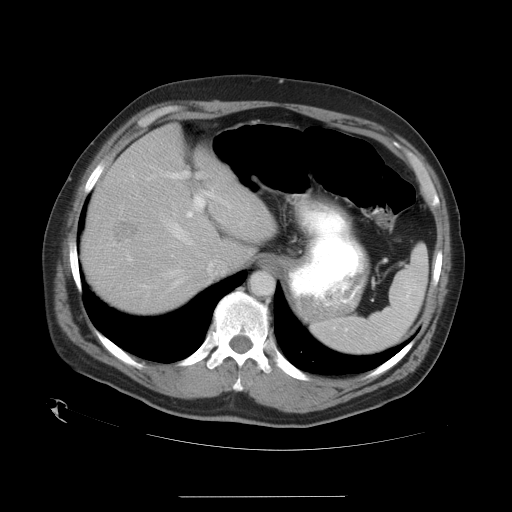
Computed tomography; Abdomen
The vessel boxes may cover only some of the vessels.
Liver tumor: <bbox>114, 223, 139, 241</bbox>.
Hepatic vessel: <bbox>193, 199, 203, 210</bbox>, <bbox>219, 198, 221, 200</bbox>, <bbox>167, 222, 180, 235</bbox>, <bbox>160, 170, 161, 172</bbox>, <bbox>178, 172, 185, 178</bbox>, <bbox>127, 254, 132, 260</bbox>, <bbox>184, 233, 192, 244</bbox>, <bbox>166, 172, 168, 176</bbox>, <bbox>206, 190, 215, 197</bbox>, <bbox>147, 175, 154, 180</bbox>.